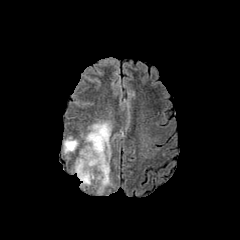
FLAIR MRI.
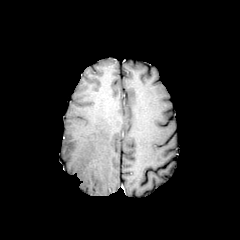
T1-weighted MR image.
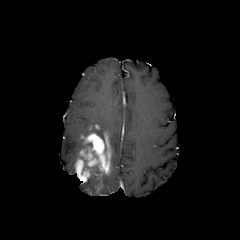
Post-contrast T1-weighted MR image.
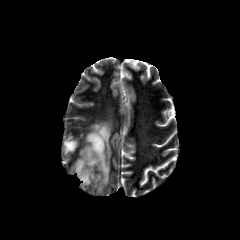
T2-weighted MR.
Head | 240x240
2 enhancing tumor regions appear at (x1=75, y1=159, x2=89, y2=182), (x1=79, y1=132, x2=111, y2=174). 4 edema regions appear at (x1=87, y1=121, x2=112, y2=137), (x1=63, y1=136, x2=79, y2=154), (x1=97, y1=173, x2=111, y2=193), (x1=80, y1=167, x2=94, y2=187).